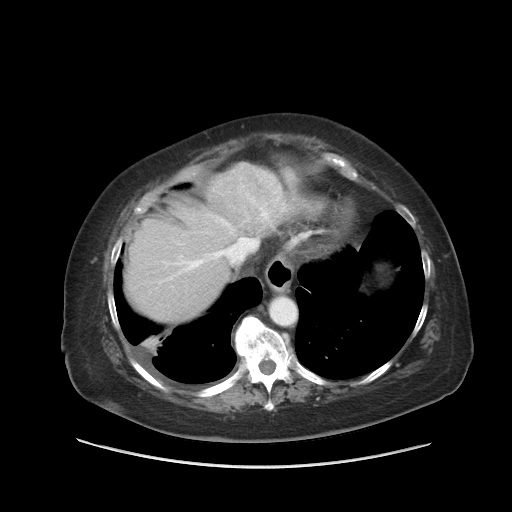 512x512 px | CT slice
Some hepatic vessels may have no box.
hepatic_vessel:
  - region(253, 239, 256, 240)
  - region(228, 246, 233, 248)
  - region(234, 244, 236, 245)
  - region(191, 251, 220, 266)